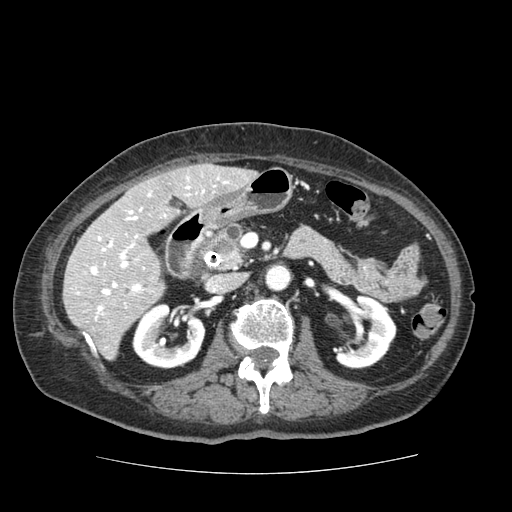 CT, 512x512
Segmented structures:
* pancreas: left=208, top=225, right=244, bottom=268
* pancreatic tumor: left=212, top=238, right=233, bottom=253